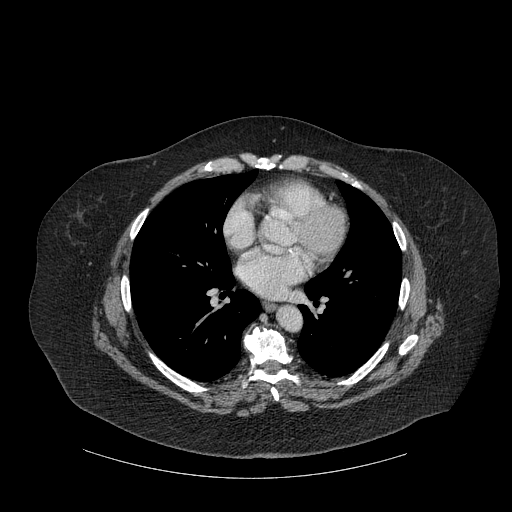
CT, Chest
<segmentation>
  <lung>130, 171, 260, 381; 297, 191, 401, 376</lung>
  <bone>341, 343, 388, 384; 256, 158, 274, 169; 150, 354, 206, 392; 399, 335, 417, 354; 244, 327, 297, 383; 393, 222, 405, 249; 130, 209, 148, 237; 399, 278, 409, 309; 271, 387, 278, 400; 121, 276, 130, 308</bone>
</segmentation>